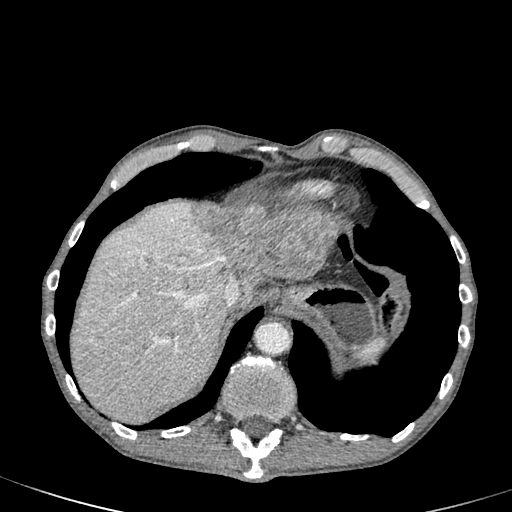
CT slice. 512x512.

Hepatic lesion at (189,205,339,302).
Liver at (73,202,248,422), (308,207,332,214).